Field of view 240x240 mm; Brain; Slice index 51
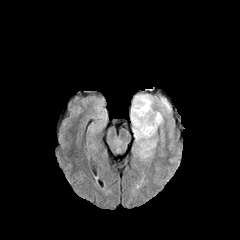
FLAIR MR image.
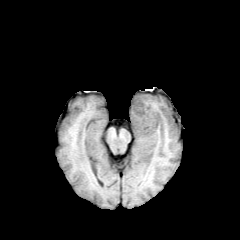
T1-weighted magnetic resonance.
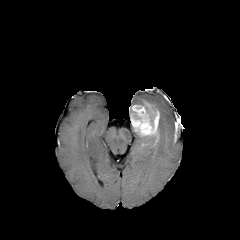
Post-contrast T1-weighted MR of the same slice.
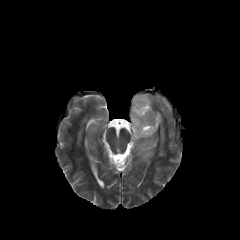
T2-weighted MR of the same slice.
non-enhancing_tumor_core:
  - rect(136, 100, 157, 124)
enhancing_tumor:
  - rect(130, 105, 159, 136)
edema:
  - rect(132, 94, 171, 127)
  - rect(132, 131, 158, 160)